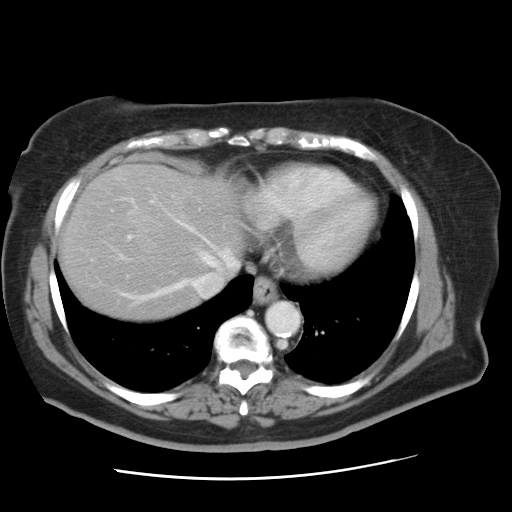 CT scan slice. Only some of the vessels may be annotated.
Hepatic vessel at [122, 197, 132, 201], [119, 255, 126, 258], [174, 219, 196, 232], [150, 199, 153, 202], [120, 235, 237, 302], [128, 235, 131, 237].